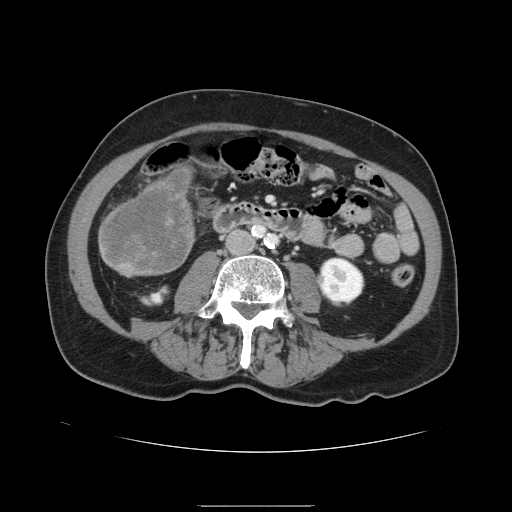 Abdomen; CT
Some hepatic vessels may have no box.
The liver tumor appears at rect(101, 173, 190, 271).